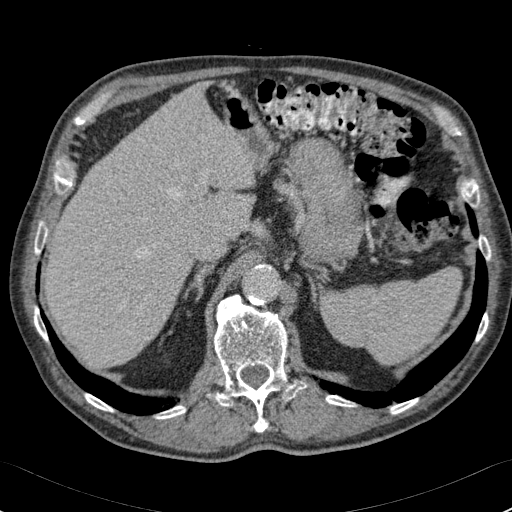
CT
liver:
  - bbox=[46, 83, 253, 367]